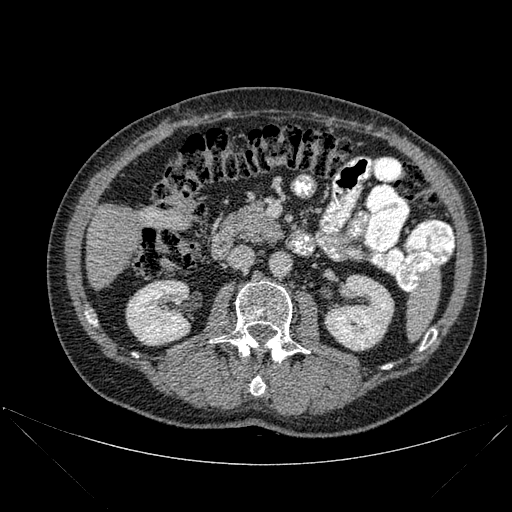

CT image | Abdomen
Kidney at x1=325, y1=275, x2=393, y2=350; x1=126, y1=280, x2=189, y2=345.
Liver at x1=86, y1=205, x2=141, y2=287.
Bone at x1=420, y1=329, x2=436, y2=350; x1=210, y1=281, x2=309, y2=362; x1=250, y1=376, x2=265, y2=395.